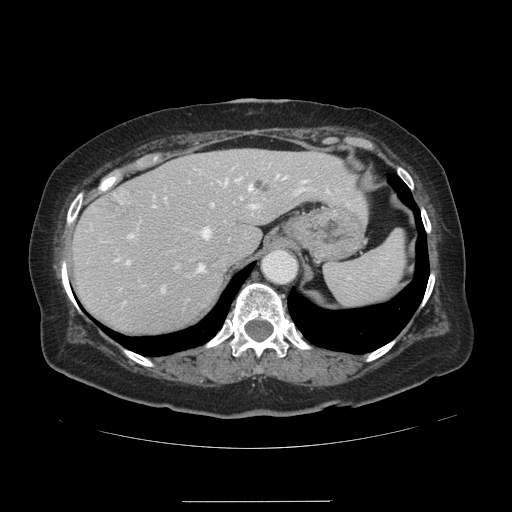
512x512, CT scan slice
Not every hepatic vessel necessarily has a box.
{"partial": true, "hepatic_vessel": {"n_total": 16, "boxes": ["[x1=276, y1=175, x2=285, y2=178]", "[x1=128, y1=234, x2=132, y2=237]", "[x1=249, y1=204, x2=256, y2=207]", "[x1=248, y1=185, x2=252, y2=189]", "[x1=210, y1=203, x2=212, y2=205]", "[x1=163, y1=196, x2=165, y2=198]", "[x1=126, y1=259, x2=129, y2=263]", "[x1=234, y1=178, x2=241, y2=182]", "[x1=218, y1=179, x2=227, y2=184]", "[x1=160, y1=287, x2=164, y2=292]", "[x1=152, y1=203, x2=154, y2=206]", "[x1=326, y1=190, x2=328, y2=192]", "[x1=115, y1=258, x2=118, y2=260]", "[x1=202, y1=228, x2=209, y2=236]", "[x1=295, y1=180, x2=307, y2=192]"]}, "liver_tumor": ["[x1=253, y1=179, x2=265, y2=191]", "[x1=102, y1=186, x2=132, y2=210]"]}